Computed tomography. Lung.

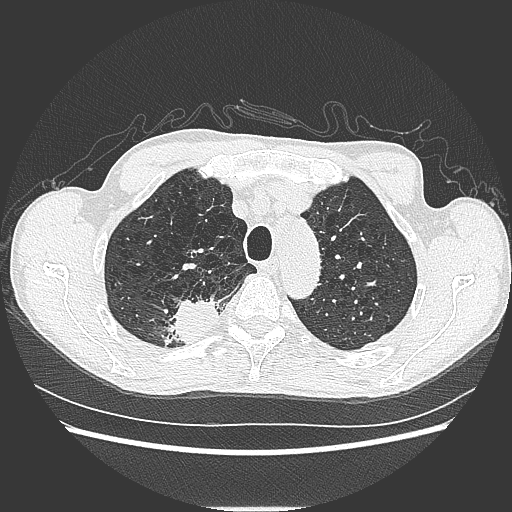 Lung tumor: bbox(153, 287, 230, 347).